240x240. Slice index 95. Head.
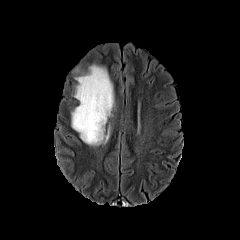
FLAIR magnetic resonance.
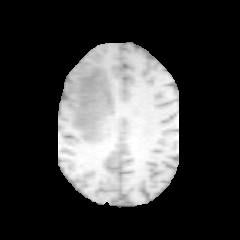
T1-weighted MRI of the same slice.
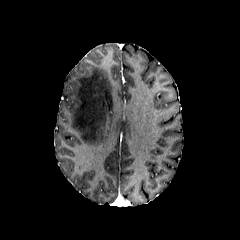
Post-contrast T1-weighted MR image of the same slice.
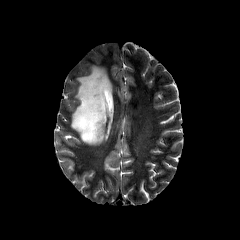
T2-weighted MR.
Edema = box(71, 65, 114, 146).